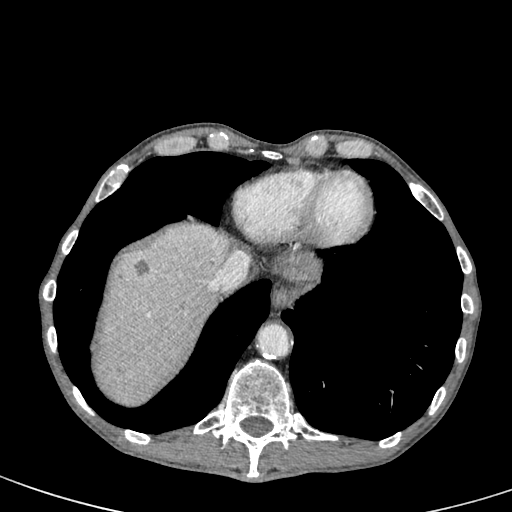
Computed tomography
Focal liver lesion — box(135, 262, 148, 275); box(281, 256, 320, 279).
Liver — box(96, 224, 230, 405); box(276, 263, 316, 280).